CT slice, Slice 62/98

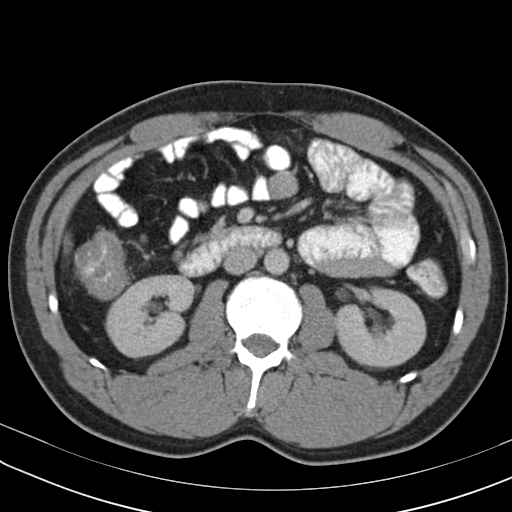

The colon tumor is bounded by left=75, top=231, right=123, bottom=299.